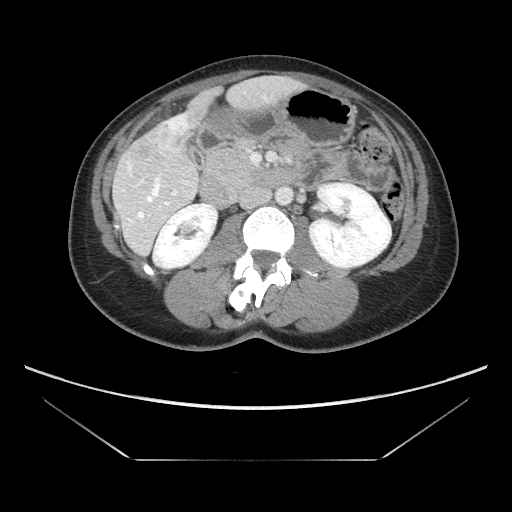

Image size 512x512 | Liver | Computed tomography
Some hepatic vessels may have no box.
Liver tumor: bounding box 156:114:196:152.